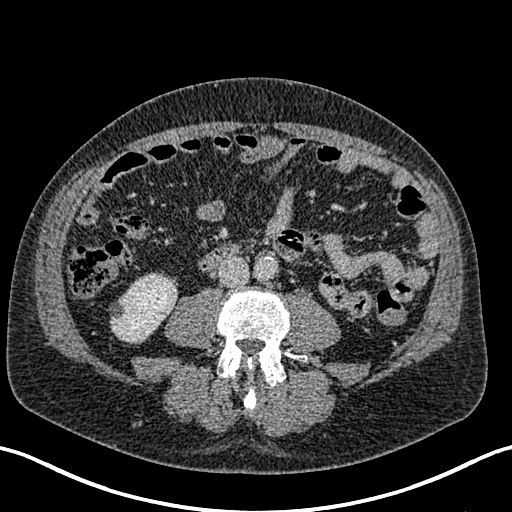
CT slice.
kidney:
  - 110,275,174,341